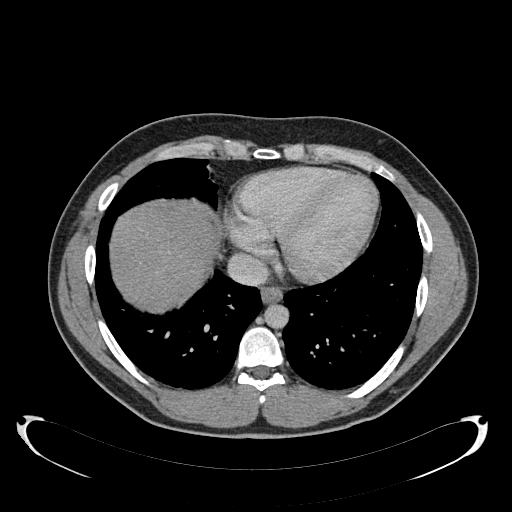
CT slice | 512x512
Liver = region(112, 202, 217, 308).